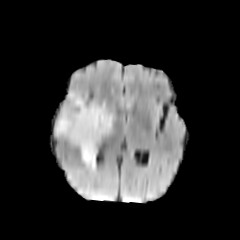
FLAIR magnetic resonance.
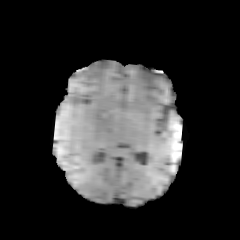
T1-weighted MR.
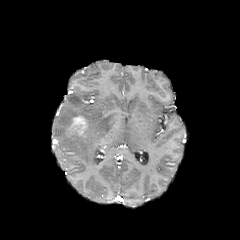
Post-contrast T1-weighted magnetic resonance.
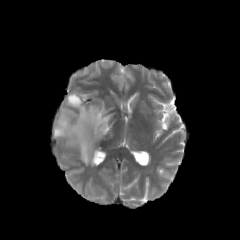
Same slice, T2-weighted MR.
Findings:
* enhancing tumor: 66,116,87,137
* edema: 54,92,113,169